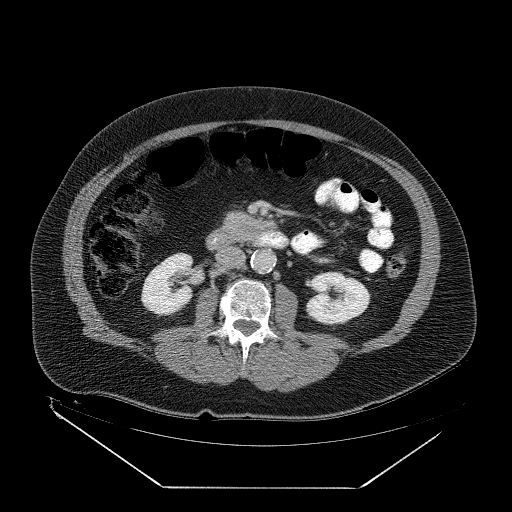 CT image
<segmentation>
  <pancreas>rect(213, 210, 274, 247)</pancreas>
</segmentation>